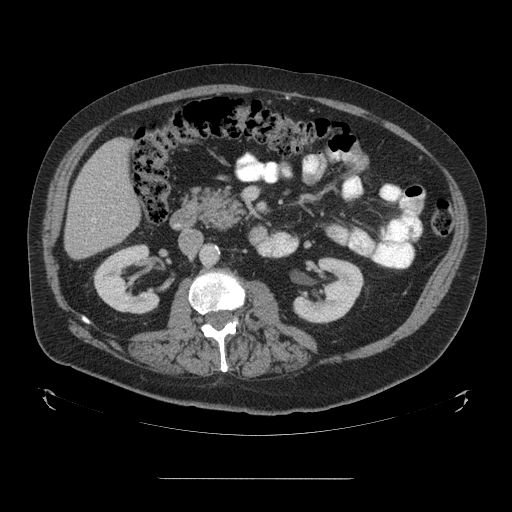
CT slice.

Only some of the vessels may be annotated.
5 hepatic vessel regions are located at bbox=[92, 227, 94, 230]; bbox=[89, 217, 96, 222]; bbox=[105, 181, 110, 185]; bbox=[110, 205, 112, 206]; bbox=[111, 216, 115, 218].